Slice 95/155; 240x240
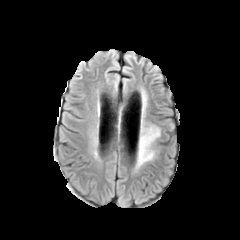
FLAIR MR image.
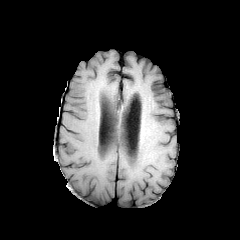
T1-weighted MR image of the same slice.
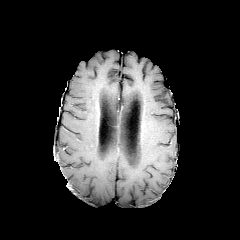
Post-contrast T1-weighted magnetic resonance.
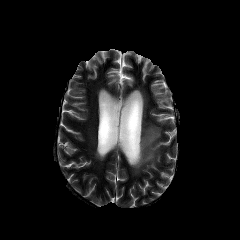
T2-weighted magnetic resonance of the same slice.
{
  "edema": [
    "rect(138, 124, 159, 165)"
  ]
}